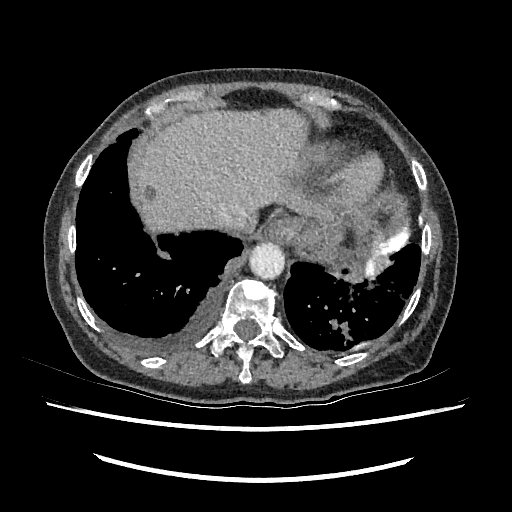
CT image
The liver is located at x1=136 y1=109 x2=317 y2=232. The liver lesion is bounded by x1=146 y1=187 x2=156 y2=199.